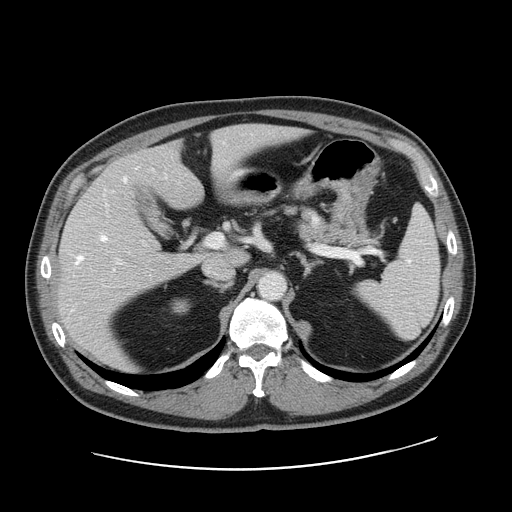 Abdomen. CT image. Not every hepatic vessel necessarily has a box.
Hepatic vessel — box(213, 129, 220, 136); box(174, 142, 177, 143); box(143, 242, 146, 243); box(123, 176, 126, 180); box(76, 255, 82, 262); box(101, 234, 105, 241); box(137, 166, 138, 167); box(189, 255, 200, 260); box(149, 243, 158, 246); box(113, 268, 114, 270); box(270, 130, 272, 133); box(213, 152, 219, 170); box(115, 259, 120, 262).